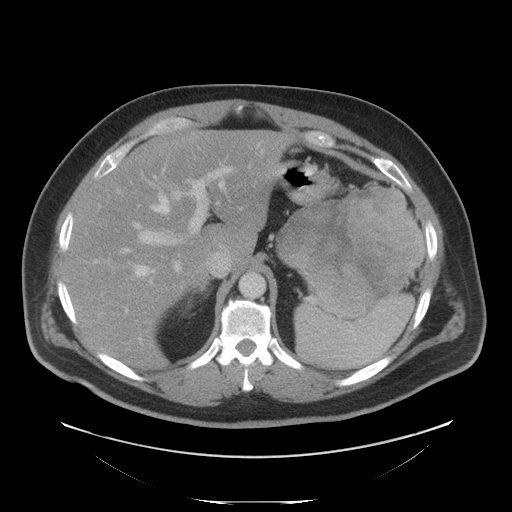
Computed tomography
3 pancreas regions are bounded by rect(308, 282, 326, 306); rect(371, 290, 396, 306); rect(290, 266, 307, 281). The pancreatic tumor lies within rect(278, 186, 424, 316).